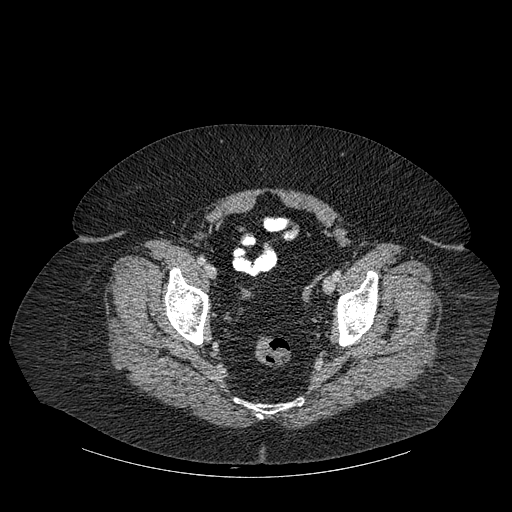 CT scan slice

Annotated regions:
• bone: x1=234 y1=397 x2=303 y2=418, x1=337 y1=271 x2=377 y2=346, x1=165 y1=268 x2=208 y2=344